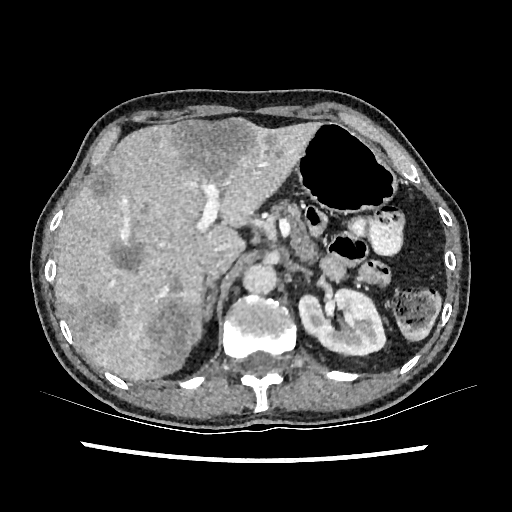
CT slice.
Liver: (58, 123, 320, 378).
Kidney: (299, 289, 385, 358).
Focal liver lesion: (263, 133, 284, 159), (91, 170, 114, 196), (109, 236, 145, 273), (152, 131, 159, 142), (146, 279, 199, 371), (168, 118, 256, 181), (59, 285, 120, 342).